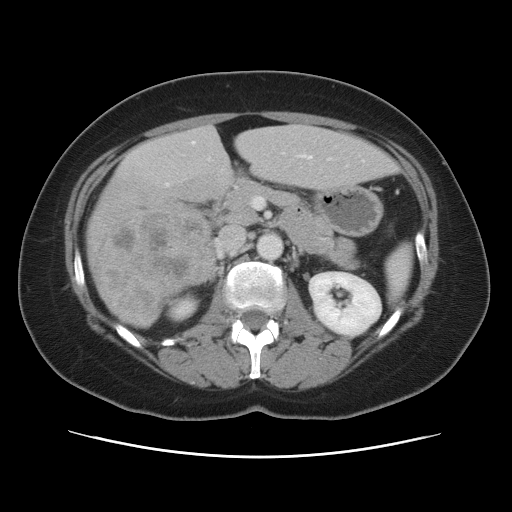
Liver. CT.

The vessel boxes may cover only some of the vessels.
Annotated regions:
- liver tumor: (left=99, top=204, right=213, bottom=320)
- hepatic vessel: (left=329, top=158, right=331, bottom=159), (left=298, top=153, right=311, bottom=158)